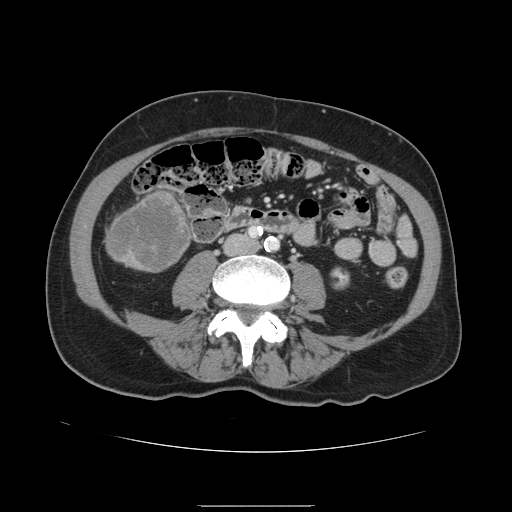

Liver; CT image
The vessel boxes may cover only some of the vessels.
The liver tumor is located at l=110, t=195, r=188, b=270.